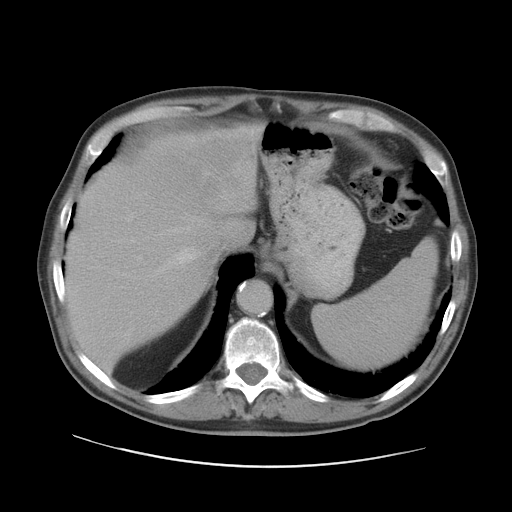 CT image. Liver.

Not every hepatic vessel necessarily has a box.
The liver tumor is bounded by x1=171, y1=136, x2=255, y2=216. 13 hepatic vessel regions are located at x1=135, y1=256, x2=141, y2=259; x1=124, y1=332, x2=129, y2=339; x1=186, y1=227, x2=189, y2=230; x1=144, y1=193, x2=146, y2=194; x1=132, y1=328, x2=133, y2=329; x1=190, y1=138, x2=194, y2=140; x1=156, y1=267, x2=163, y2=272; x1=182, y1=216, x2=199, y2=221; x1=123, y1=273, x2=126, y2=275; x1=128, y1=212, x2=134, y2=220; x1=167, y1=247, x2=200, y2=267; x1=133, y1=238, x2=133, y2=241; x1=165, y1=278, x2=166, y2=280.